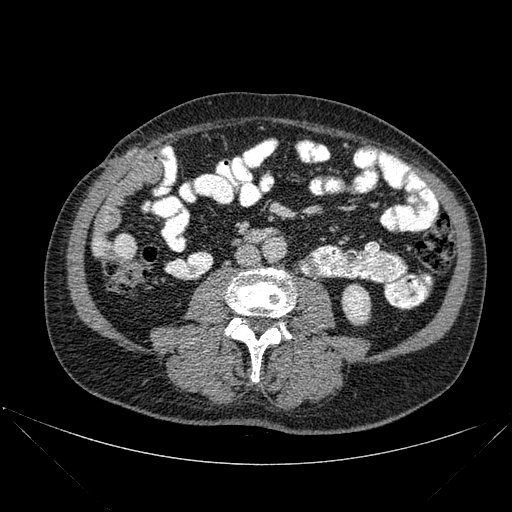

Computed tomography; Abdomen
Kidney: bbox=[342, 285, 369, 324].
Bone: bbox=[225, 268, 295, 381].